512x512 | CT | Liver

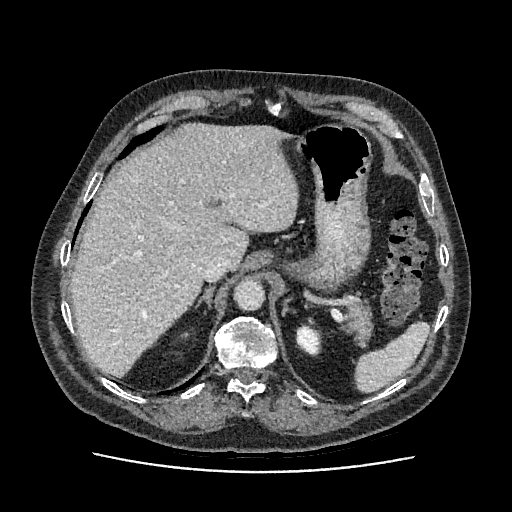
Kidney: <bbox>298, 327, 318, 353</bbox>.
Liver: <bbox>72, 123, 297, 376</bbox>.